Slice 13 of 36. MR.
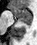

The anterior hippocampus is located at 11, 6, 31, 19. The posterior hippocampus appears at 20, 20, 31, 24.